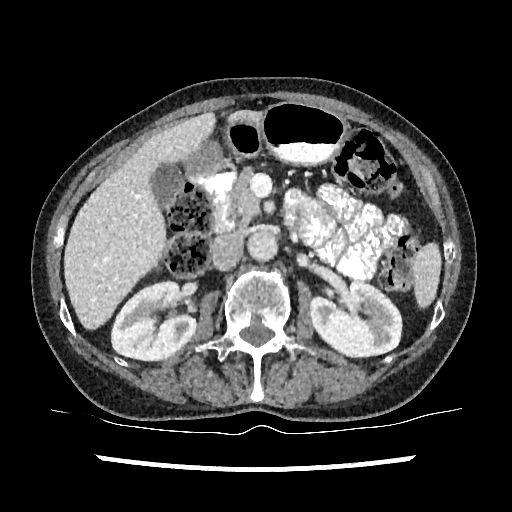

Computed tomography, Abdomen
Liver: bounding box x1=64, y1=113, x2=213, y2=328; x1=230, y1=111, x2=260, y2=122.
Kidney: bounding box x1=112, y1=281, x2=195, y2=359; x1=311, y1=283, x2=401, y2=355.